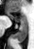

Image size 34x49, MRI

Anterior hippocampus: bounding box 19, 16, 26, 20; 8, 12, 13, 18.
Posterior hippocampus: bounding box 14, 21, 27, 41.